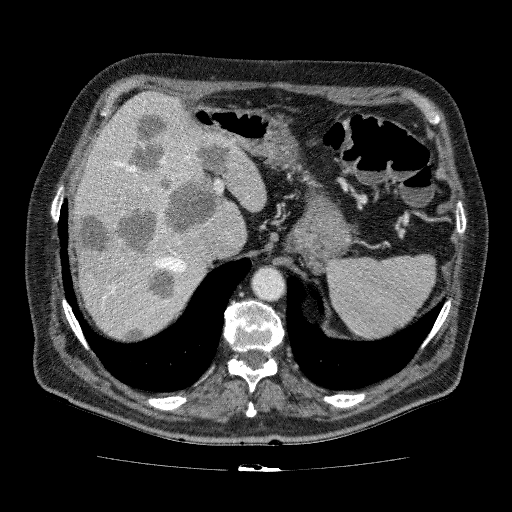

CT slice | Image size 512x512 | Liver

liver lesion: (left=145, top=269, right=177, bottom=301), (left=126, top=110, right=170, bottom=173), (left=120, top=325, right=146, bottom=340), (left=75, top=139, right=234, bottom=271) | liver: (left=74, top=91, right=266, bottom=232), (left=78, top=201, right=246, bottom=339)